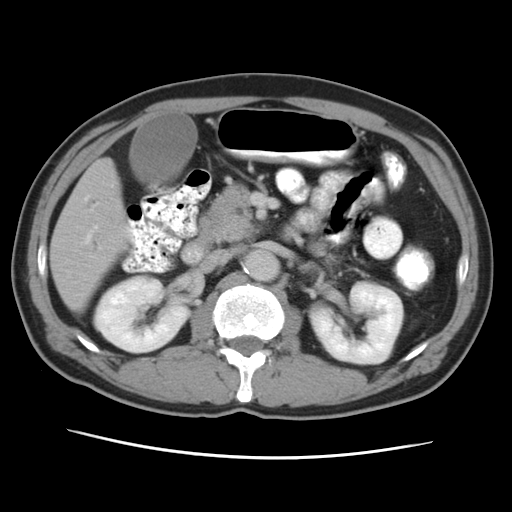 CT scan slice
{"pancreas": ["(x1=208, y1=182, x2=255, y2=241)"], "pancreatic_tumor": ["(x1=218, y1=218, x2=251, y2=240)"]}